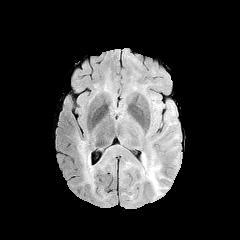
FLAIR MR image.
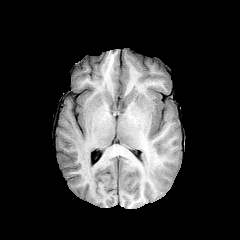
Same slice, T1-weighted magnetic resonance.
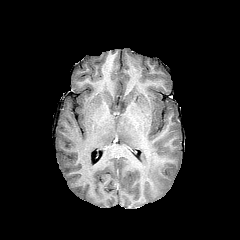
Post-contrast T1-weighted MR image of the same slice.
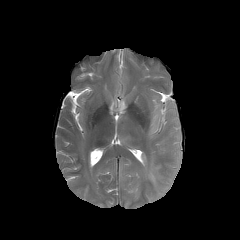
T2-weighted MR image.
Head.
Edema at bbox=[140, 154, 161, 193]; bbox=[78, 142, 97, 185].